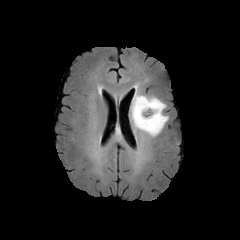
FLAIR MR image.
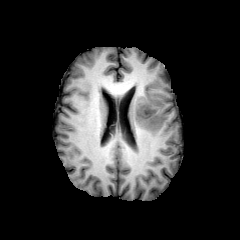
T1-weighted MRI.
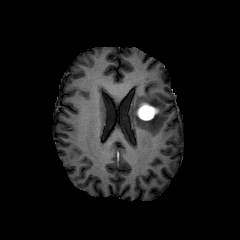
Same slice, post-contrast T1-weighted MR image.
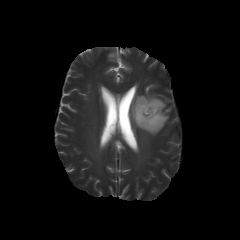
T2-weighted magnetic resonance.
Head | 240x240
Findings:
- edema: <bbox>130, 84, 168, 136</bbox>
- enhancing tumor: <bbox>136, 102, 159, 120</bbox>